FLAIR MR.
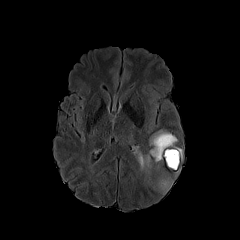
T1-weighted MRI.
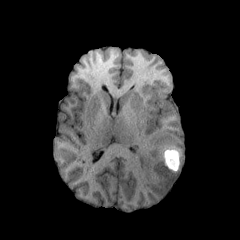
Post-contrast T1-weighted magnetic resonance.
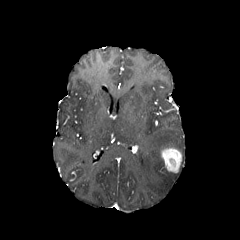
T2-weighted MRI.
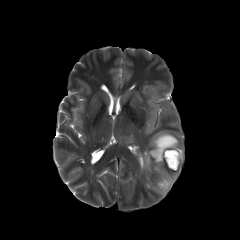
Brain. 240x240 px.
{
  "enhancing_tumor": [
    "bbox=[161, 146, 182, 173]"
  ],
  "edema": [
    "bbox=[157, 177, 173, 194]",
    "bbox=[138, 130, 178, 173]"
  ]
}